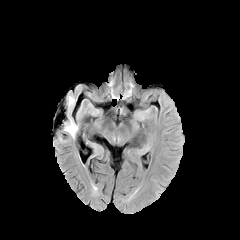
FLAIR magnetic resonance.
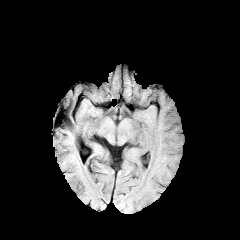
T1-weighted magnetic resonance.
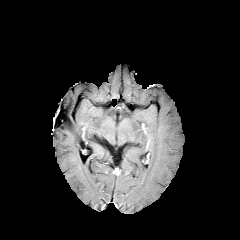
Post-contrast T1-weighted MR.
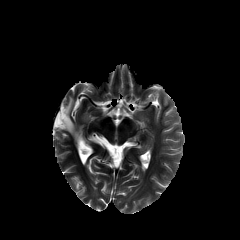
T2-weighted MR of the same slice.
{
  "edema": [
    "(63, 96, 78, 137)"
  ]
}